FLAIR magnetic resonance.
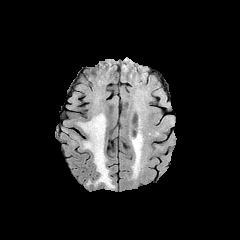
T1-weighted magnetic resonance.
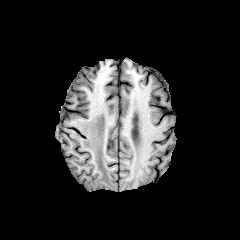
Post-contrast T1-weighted MRI.
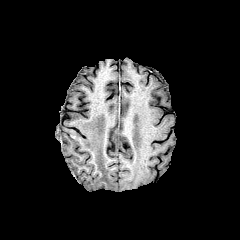
T2-weighted magnetic resonance.
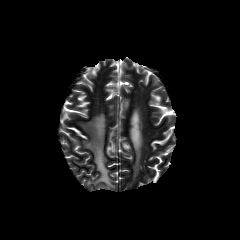
<segmentation>
  <edema>132 147 141 171, 82 114 114 188</edema>
</segmentation>